FLAIR MR image.
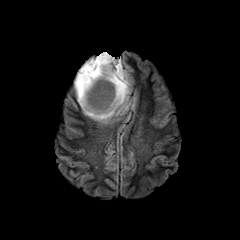
T1-weighted magnetic resonance.
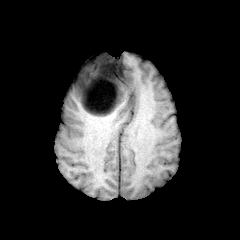
Post-contrast T1-weighted MRI.
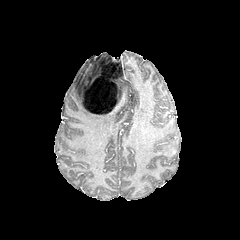
T2-weighted MRI.
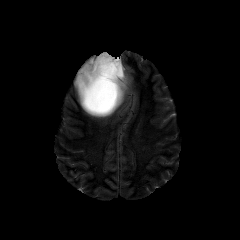
240x240 px
non-enhancing tumor core: (left=79, top=55, right=129, bottom=114) | edema: (left=74, top=52, right=132, bottom=121)